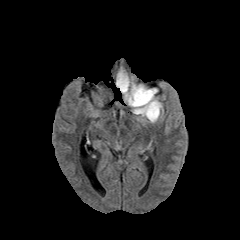
FLAIR MR.
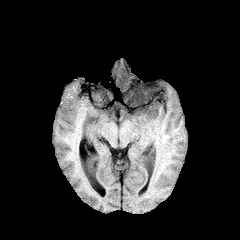
T1-weighted MRI.
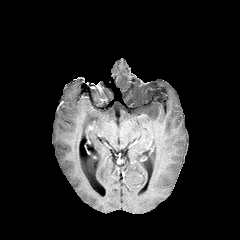
Post-contrast T1-weighted MRI.
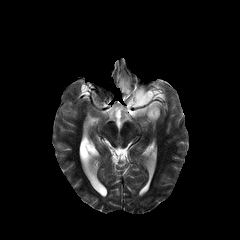
T2-weighted MR image of the same slice.
Brain
non-enhancing tumor core: (130, 90, 153, 105) | edema: (116, 70, 165, 123)